Slice 96 of 155. Image size 240x240.
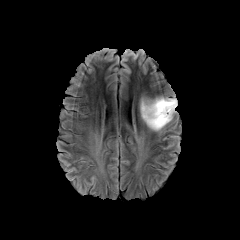
FLAIR MRI.
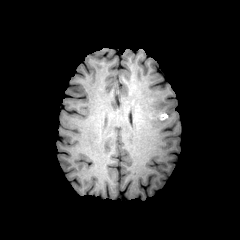
T1-weighted MR.
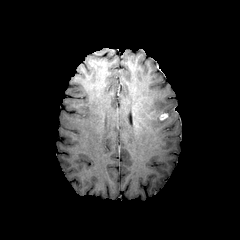
Post-contrast T1-weighted MR image.
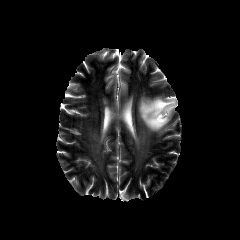
T2-weighted magnetic resonance.
non-enhancing tumor core: (left=155, top=111, right=165, bottom=120) | edema: (left=138, top=96, right=177, bottom=133)